Abdomen, CT image
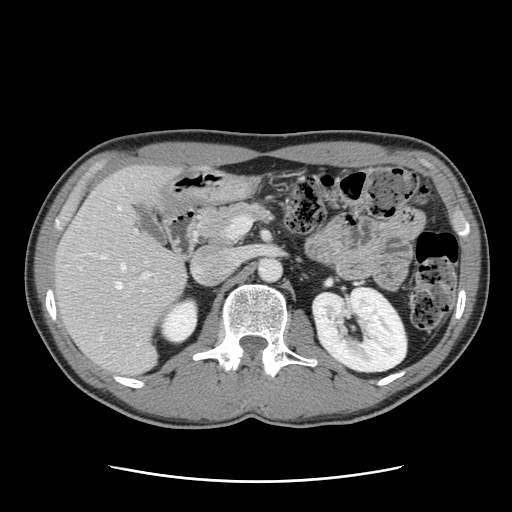
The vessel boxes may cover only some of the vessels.
9 hepatic vessel regions appear at 86,253,89,253; 101,255,105,258; 142,272,149,277; 115,282,121,288; 118,206,119,208; 134,230,136,232; 143,289,144,291; 121,264,124,269; 99,337,101,339.